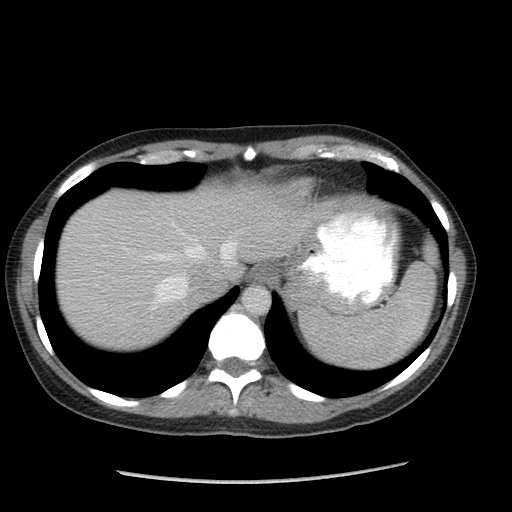
CT; 512x512 px
spleen: 300:238:437:369